FLAIR magnetic resonance.
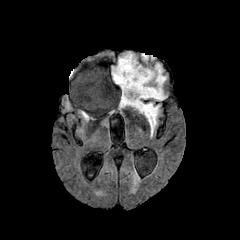
T1-weighted magnetic resonance.
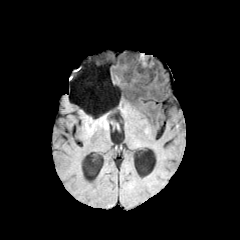
Post-contrast T1-weighted MR image.
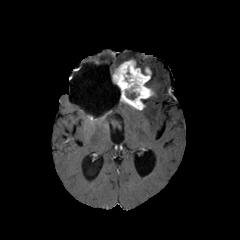
T2-weighted magnetic resonance.
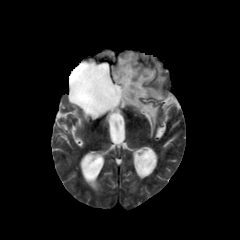
{
  "edema": [
    "<box>138,63,166,135</box>",
    "<box>111,52,147,74</box>"
  ],
  "enhancing_tumor": [
    "<box>113,59,153,109</box>"
  ],
  "non-enhancing_tumor_core": [
    "<box>126,92,135,99</box>"
  ]
}